CT scan slice 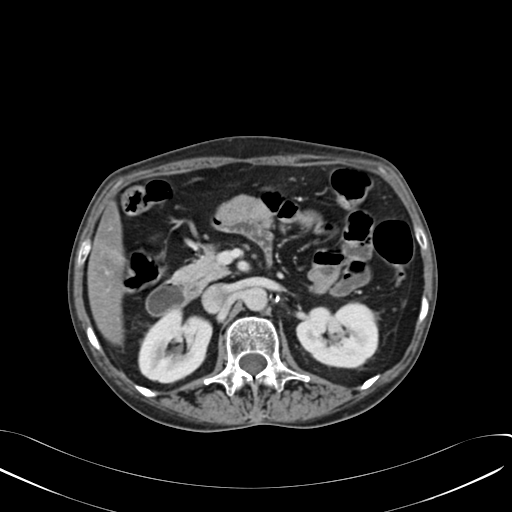
2 kidney regions are located at <bbox>140, 311, 210, 381</bbox>, <bbox>297, 305, 376, 366</bbox>. The liver is bounded by <bbox>88, 201, 123, 344</bbox>.